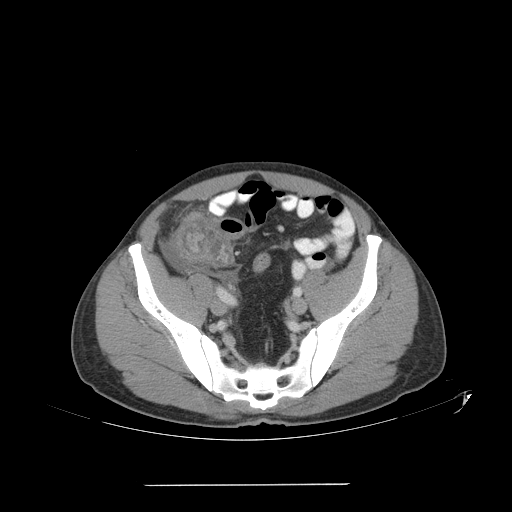

Computed tomography | 512x512 px
Segmented structures:
* colon tumor: (176,212,219,263)